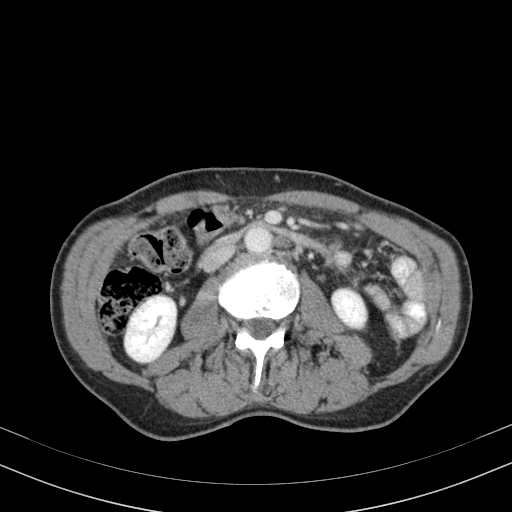

CT scan slice, Image size 512x512
Kidney — (125,296,175,361), (333,290,365,326).